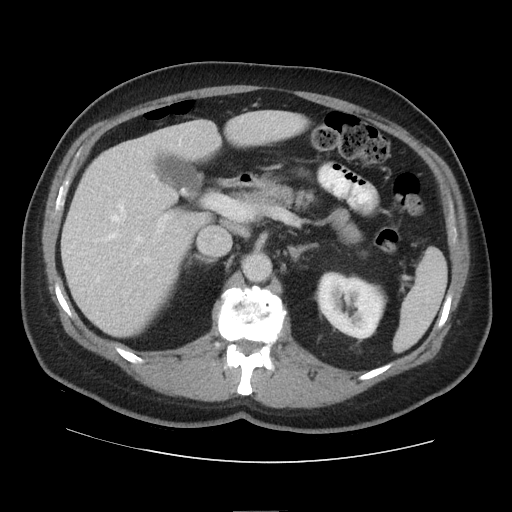

CT image. Image size 512x512. Liver.

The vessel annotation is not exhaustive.
* hepatic vessel: [155, 214, 170, 237]